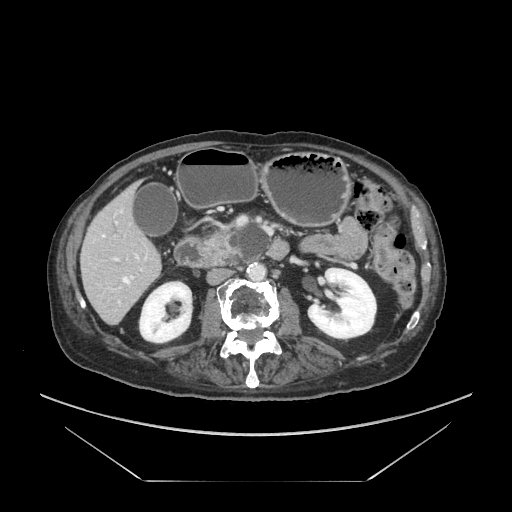 Image size 512x512, CT scan slice

{
  "pancreatic_tumor": [
    "208 238 222 252"
  ],
  "pancreas": [
    "206 232 241 263"
  ]
}